CT image; Field of view 360x360 mm
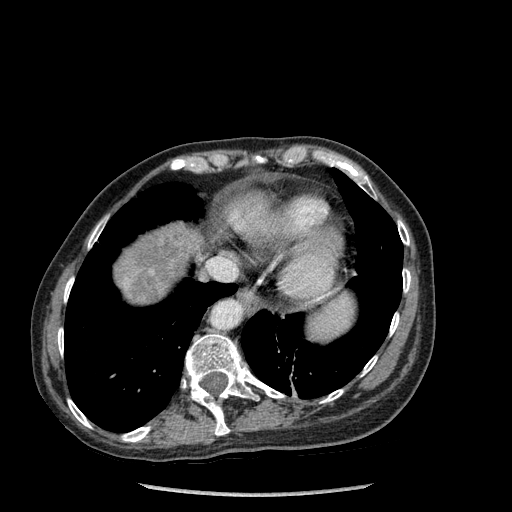
- focal liver lesion: (160,265,181,276)
- bone: (361,356,377,376), (57,328,63,355), (121,426,150,442), (320,389,343,403), (63,277,74,302), (329,158,373,193), (88,217,107,248), (402,268,411,292), (389,312,399,335), (67,399,91,428), (185,334,284,435), (398,220,409,245)
- lung: (64,182,236,432), (241,169,402,398)
- liver: (221,192,270,233), (114,222,204,304)